Slice index 328 | CT image | Image size 512x512

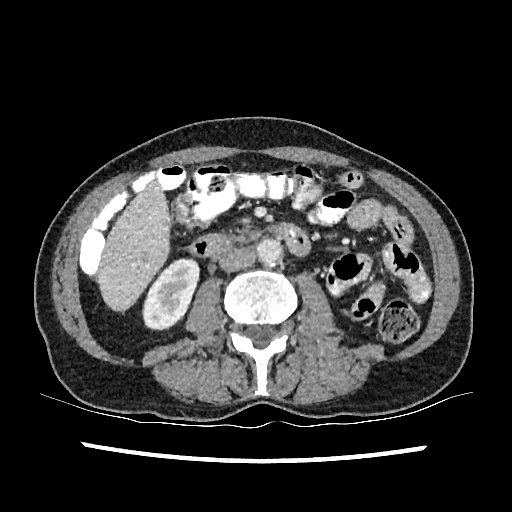

* kidney: x1=144 y1=259 x2=198 y2=328
* hepatic lesion: x1=141 y1=252 x2=148 y2=262
* liver: x1=99 y1=179 x2=168 y2=309